Slice index 101; Brain
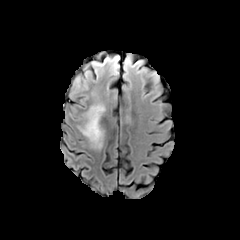
FLAIR magnetic resonance.
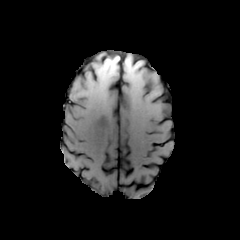
T1-weighted MRI.
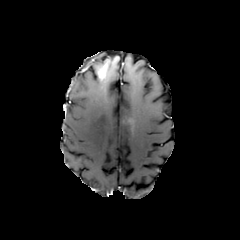
Same slice, post-contrast T1-weighted MR image.
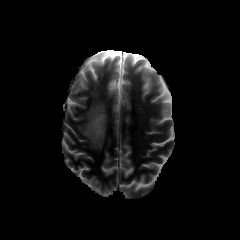
T2-weighted magnetic resonance.
<segmentation>
  <non-enhancing_tumor_core>[x1=89, y1=56, x2=118, y2=77]</non-enhancing_tumor_core>
  <enhancing_tumor>[x1=104, y1=58, x2=117, y2=69]</enhancing_tumor>
  <edema>[x1=80, y1=102, x2=105, y2=148], [x1=109, y1=64, x2=119, y2=82], [x1=77, y1=70, x2=91, y2=89], [x1=122, y1=60, x2=134, y2=74]</edema>
</segmentation>